FLAIR magnetic resonance.
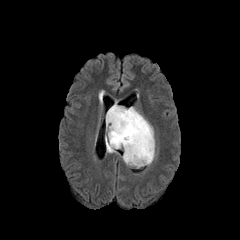
T1-weighted MRI.
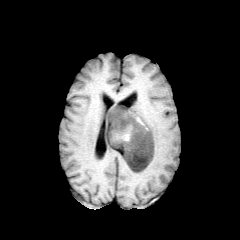
Post-contrast T1-weighted MRI.
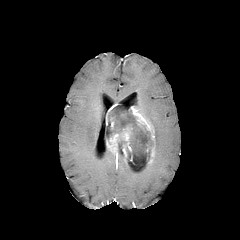
T2-weighted magnetic resonance.
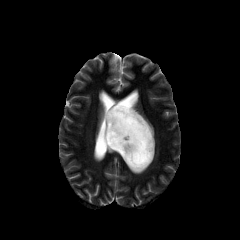
Head; Image size 240x240
{
  "enhancing_tumor": [
    "x1=130, y1=106, x2=154, y2=140",
    "x1=106, y1=126, x2=132, y2=162",
    "x1=148, y1=146, x2=154, y2=163",
    "x1=106, y1=104, x2=116, y2=125"
  ],
  "non-enhancing_tumor_core": [
    "x1=118, y1=140, x2=125, y2=150",
    "x1=105, y1=106, x2=153, y2=166"
  ],
  "edema": [
    "x1=126, y1=163, x2=144, y2=168",
    "x1=153, y1=138, x2=157, y2=161"
  ]
}